Head
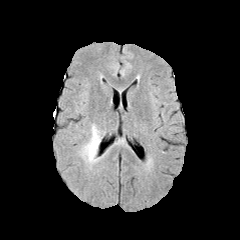
FLAIR magnetic resonance.
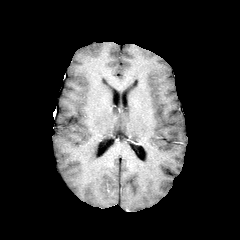
T1-weighted magnetic resonance of the same slice.
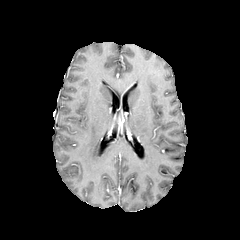
Post-contrast T1-weighted MR of the same slice.
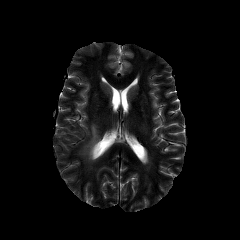
T2-weighted magnetic resonance.
Edema at 79:123:105:165.